CT, Slice index 197, Image size 512x512, Abdomen 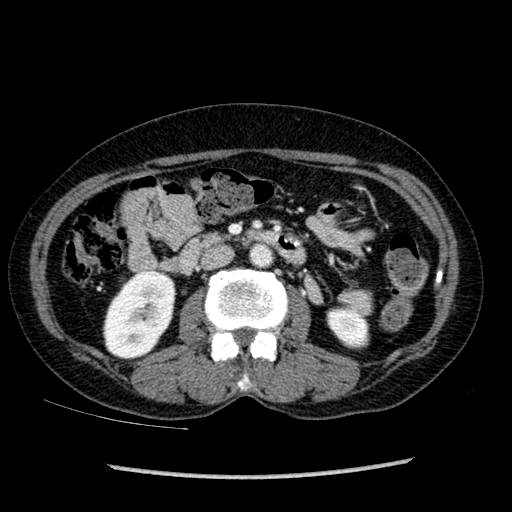
kidney:
  - 329, 311, 366, 343
  - 104, 271, 174, 357